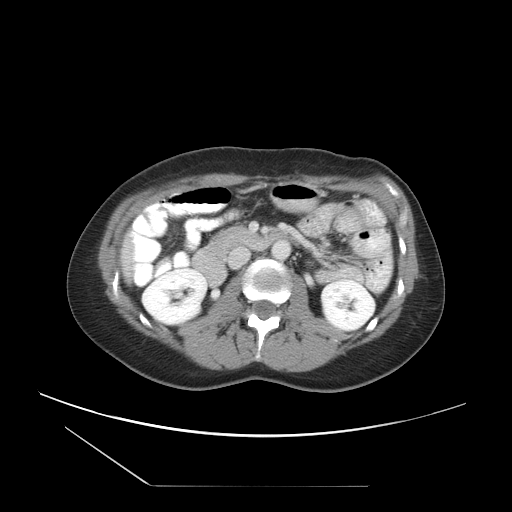

Computed tomography
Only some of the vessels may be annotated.
2 hepatic vessel regions appear at <box>132,252,133,258</box>, <box>130,233,134,242</box>.